Magnetic resonance, 34x48 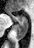
<segmentation>
  <anterior_hippocampus>rect(8, 13, 27, 21)</anterior_hippocampus>
  <posterior_hippocampus>rect(15, 22, 27, 39)</posterior_hippocampus>
</segmentation>